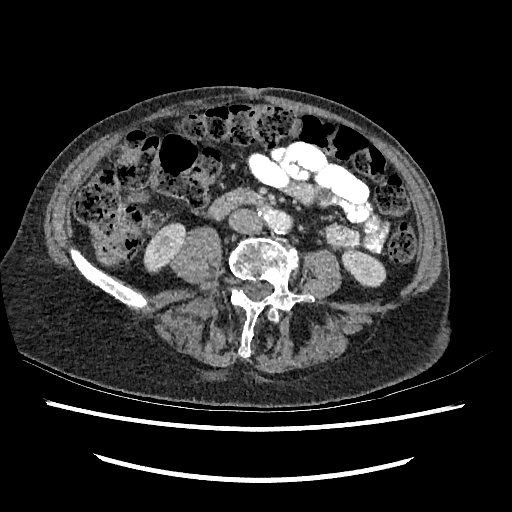 512x512; CT image
Kidney — 342,251,385,285; 149,228,181,260.